Brain.
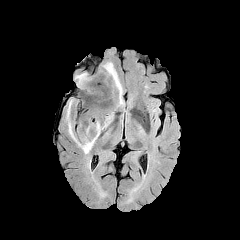
FLAIR MR.
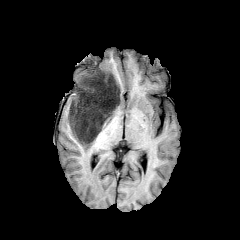
T1-weighted magnetic resonance of the same slice.
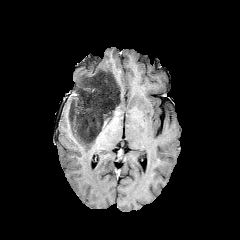
Post-contrast T1-weighted magnetic resonance.
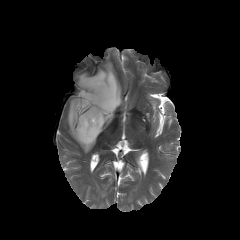
T2-weighted MRI.
Non-enhancing tumor core = left=76, top=70, right=121, bottom=143.
Edema = left=100, top=62, right=113, bottom=73; left=76, top=73, right=89, bottom=87; left=66, top=101, right=94, bottom=153; left=114, top=74, right=124, bottom=106; left=91, top=80, right=105, bottom=96.